Computed tomography; Slice 165 of 217
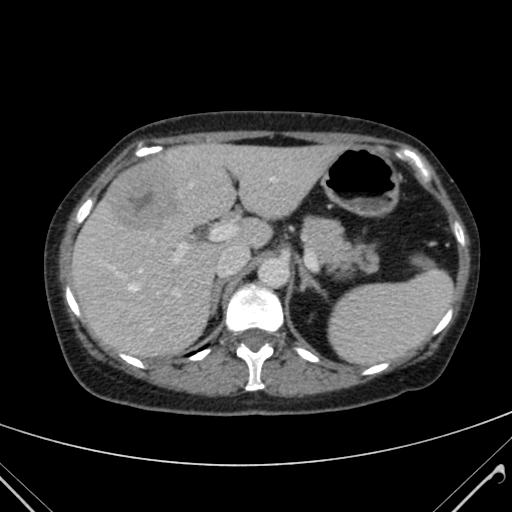
<segmentation>
  <liver>box(74, 143, 332, 357)</liver>
  <hepatic_lesion>box(108, 165, 181, 229)</hepatic_lesion>
</segmentation>